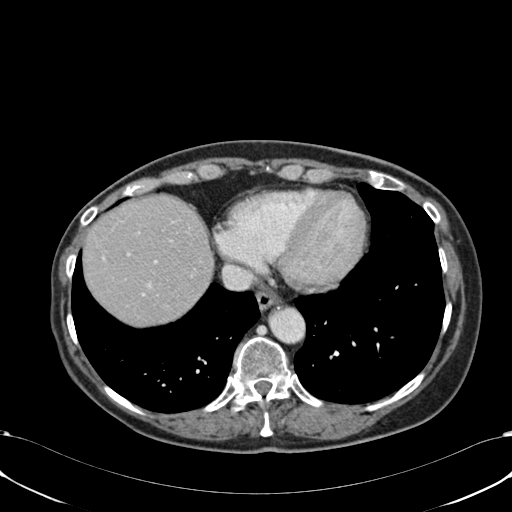

512x512; CT image; Abdomen
The liver appears at (left=83, top=195, right=212, bottom=324).